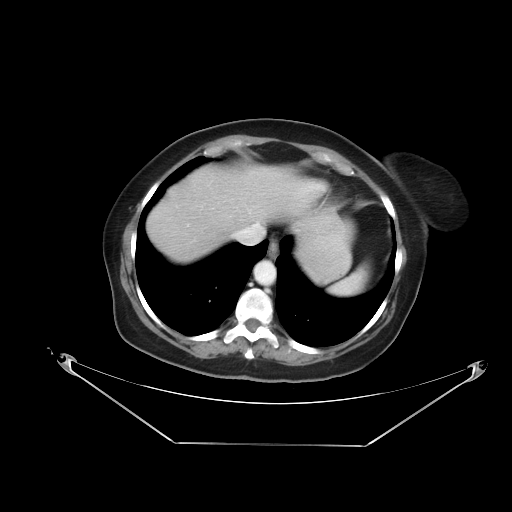 CT slice, Image size 512x512, Abdomen

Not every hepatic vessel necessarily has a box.
<segmentation>
  <hepatic_vessel>rect(261, 209, 262, 211); rect(307, 184, 324, 190); rect(241, 228, 254, 234); rect(253, 222, 258, 225)</hepatic_vessel>
</segmentation>